Field of view 240 mm wide, 1.00 mm slice spacing, Slice 57/155
FLAIR MR.
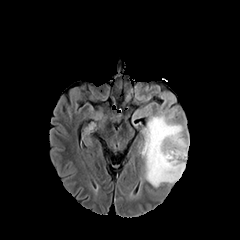
T1-weighted MRI.
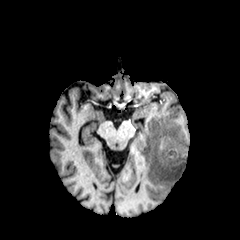
Post-contrast T1-weighted MRI.
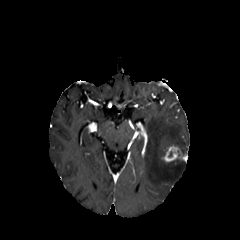
T2-weighted magnetic resonance.
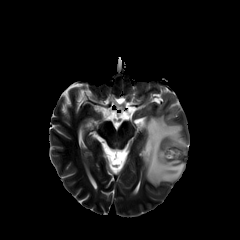
edema:
  - region(143, 115, 189, 186)
enhancing_tumor:
  - region(164, 145, 181, 161)